CT, Lower abdomen 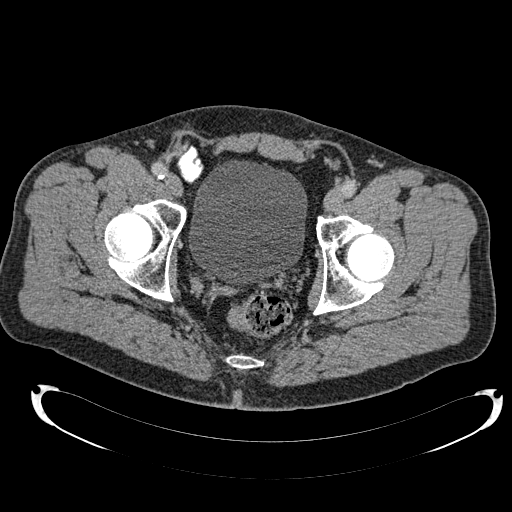 The urinary bladder is located at [x1=189, y1=160, x2=307, y2=285].